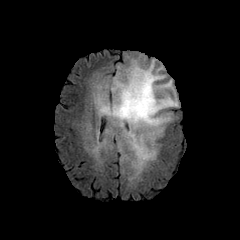
FLAIR MR.
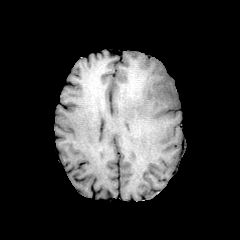
T1-weighted MR image of the same slice.
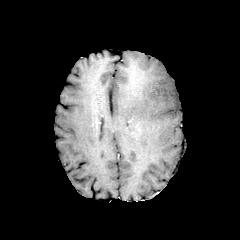
Post-contrast T1-weighted MRI.
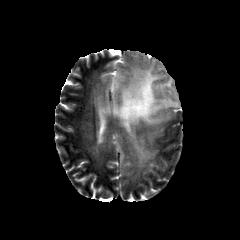
Same slice, T2-weighted MRI.
240x240
Edema at (97, 59, 178, 167).
Non-enhancing tumor core at (127, 118, 139, 128), (124, 63, 147, 96).